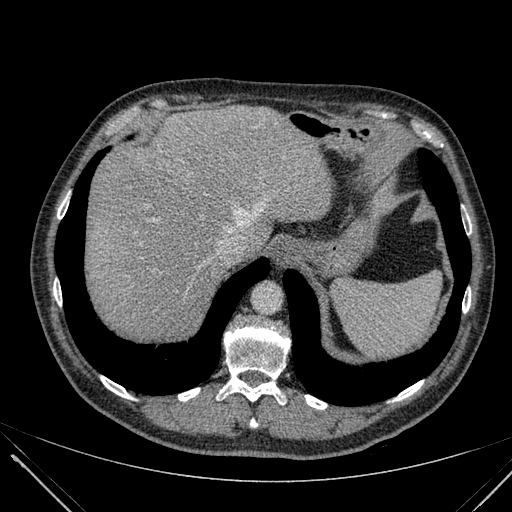
CT scan slice
The liver appears at 85, 105, 329, 341.